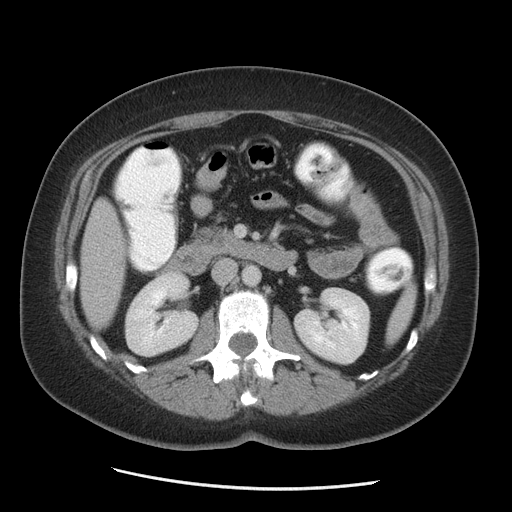
CT scan slice
Kidney at bbox(295, 288, 368, 362); bbox(126, 273, 196, 354).
Liver at bbox(81, 200, 125, 326).